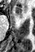
MRI

The anterior hippocampus is at [14,6,22,18].